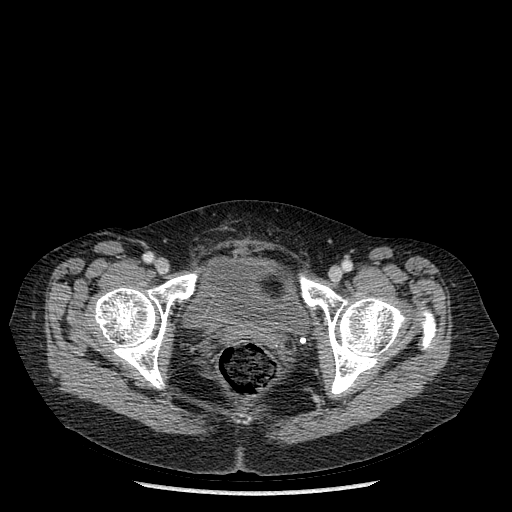
Computed tomography | 512x512 | Pelvis
Bone = rect(299, 275, 407, 396); rect(90, 273, 197, 389); rect(416, 310, 436, 349).
Urinary bladder = rect(189, 255, 302, 342).